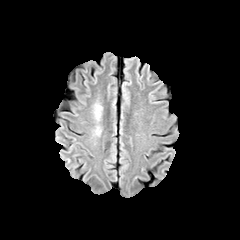
FLAIR MRI.
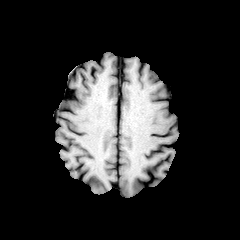
Same slice, T1-weighted MRI.
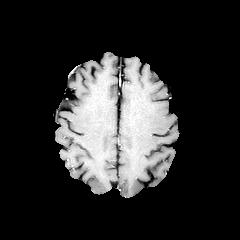
Post-contrast T1-weighted MRI of the same slice.
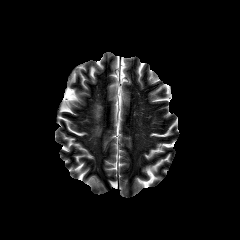
T2-weighted MR image.
Head
Edema: bbox=[92, 125, 101, 137]; bbox=[92, 100, 102, 123].